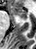

Magnetic resonance. 36x49 px. Medial temporal lobe.
The anterior hippocampus is located at l=10, t=5, r=27, b=20.